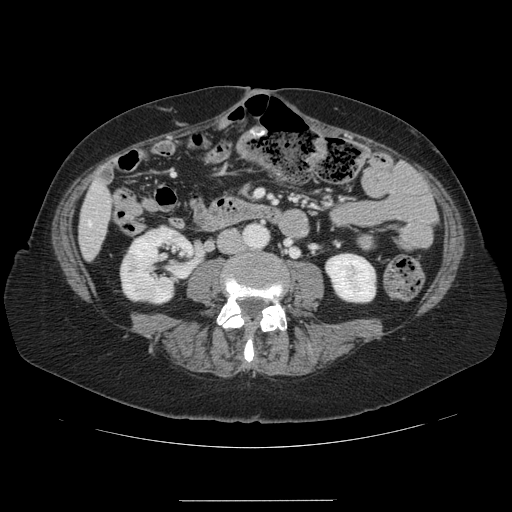

Liver, CT slice

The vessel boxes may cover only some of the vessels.
hepatic vessel: rect(88, 221, 90, 224)